Brain. 240x240 px.
FLAIR magnetic resonance.
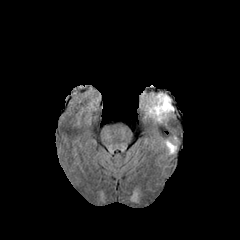
T1-weighted MRI.
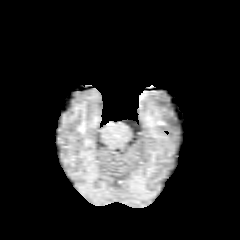
Post-contrast T1-weighted MRI.
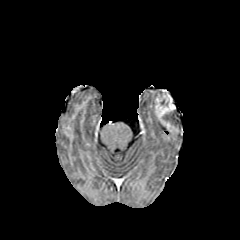
T2-weighted MR.
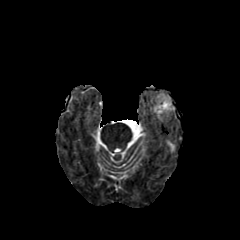
The enhancing tumor is located at [x1=153, y1=91, x2=174, y2=121]. 2 edema regions are bounded by [x1=148, y1=98, x2=156, y2=117], [x1=166, y1=141, x2=176, y2=153].